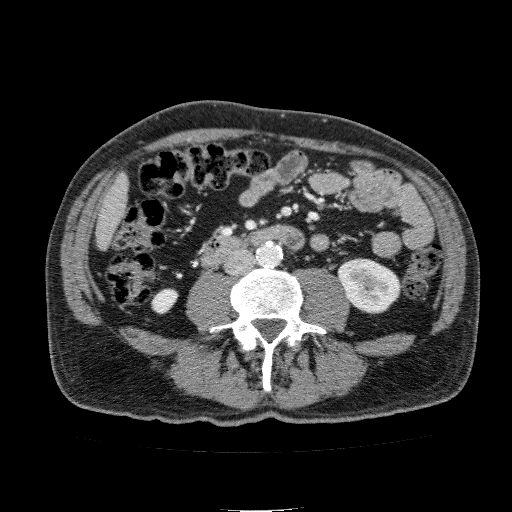 CT image, Liver
• kidney: {"x1": 152, "y1": 290, "x2": 177, "y2": 312}, {"x1": 339, "y1": 259, "x2": 399, "y2": 312}
• liver: {"x1": 96, "y1": 170, "x2": 129, "y2": 250}